Brain; Field of view 240x240 mm; Image size 240x240
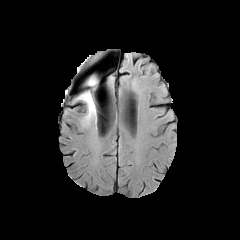
FLAIR MRI.
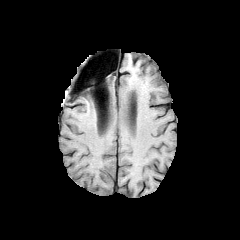
Same slice, T1-weighted magnetic resonance.
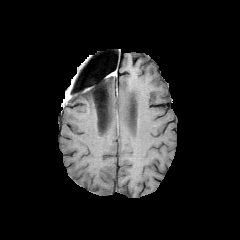
Post-contrast T1-weighted MR image of the same slice.
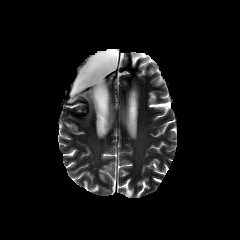
Same slice, T2-weighted MR image.
Edema — region(63, 86, 71, 104); region(72, 88, 96, 124).
Non-enhancing tumor core — region(86, 77, 98, 87).